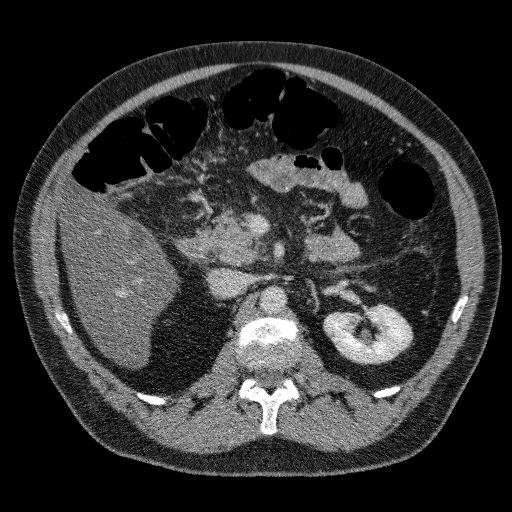 Liver | Computed tomography | 512x512
{
  "liver": [
    {"x1": 60, "y1": 192, "x2": 174, "y2": 366}
  ],
  "kidney": [
    {"x1": 325, "y1": 305, "x2": 411, "y2": 362}
  ],
  "liver_lesion": [
    {"x1": 125, "y1": 224, "x2": 148, "y2": 252}
  ]
}